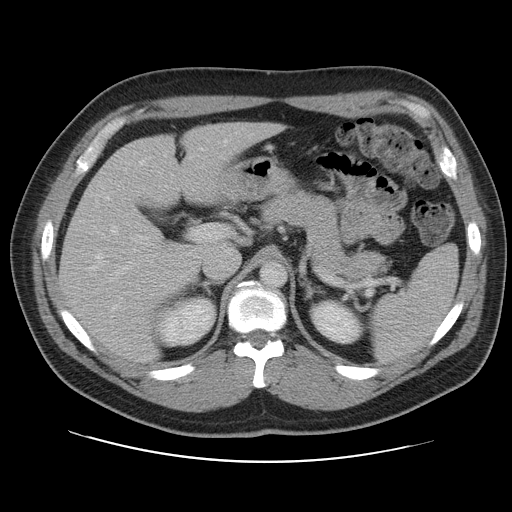 Liver | Computed tomography
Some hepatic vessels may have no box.
12 hepatic vessel regions are bounded by 134:249:136:251, 104:236:105:237, 91:263:101:269, 97:232:99:233, 145:243:159:247, 96:255:100:259, 112:306:119:310, 131:235:144:240, 150:261:151:263, 153:229:161:242, 146:254:148:255, 110:225:116:233.